Chest, CT slice 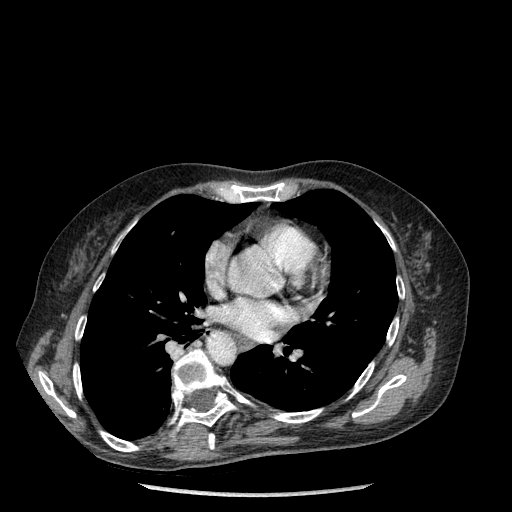
bone: (38, 371, 76, 417), (352, 374, 406, 417), (207, 433, 214, 449), (224, 183, 287, 202), (73, 363, 82, 398), (170, 349, 253, 437), (100, 431, 138, 451), (396, 276, 404, 298), (377, 223, 395, 250), (273, 408, 322, 423), (387, 317, 398, 345), (348, 362, 374, 398), (111, 223, 133, 253), (75, 316, 86, 339) | lung: (230, 189, 397, 410), (80, 194, 256, 440)